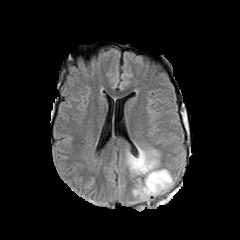
FLAIR MRI.
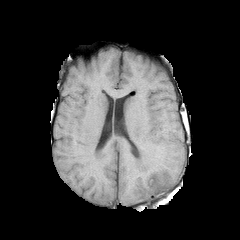
T1-weighted magnetic resonance of the same slice.
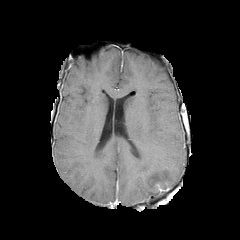
Post-contrast T1-weighted MR image of the same slice.
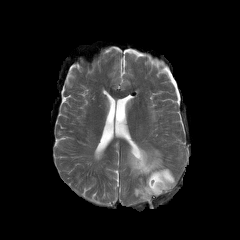
T2-weighted magnetic resonance.
Image size 240x240
edema:
  - region(127, 144, 175, 201)
enhancing_tumor:
  - region(156, 184, 169, 191)